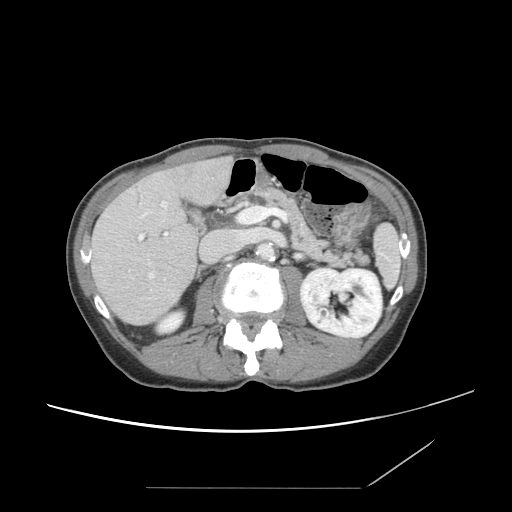
CT. 512x512 px. Pancreatic tumor: [248,194,267,206].
Pancreas: [227,188,369,268], [269,239,273,260].